Image size 512x512 | Field of view 700x700 mm | Slice index 350 | CT scan slice 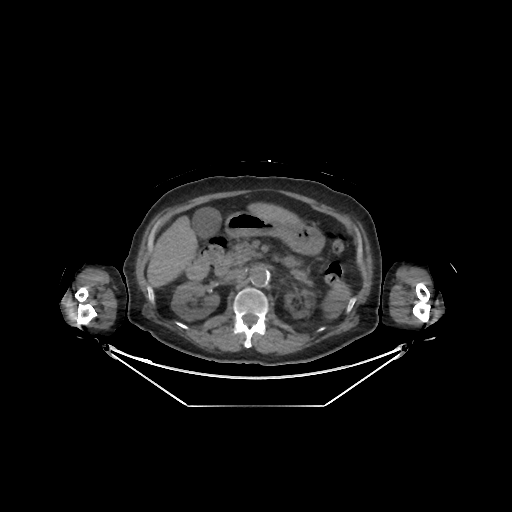
Bone at (left=75, top=287, right=96, bottom=326), (left=234, top=288, right=267, bottom=347), (left=413, top=283, right=430, bottom=321).
Liver at (left=250, top=204, right=299, bottom=224), (left=148, top=217, right=196, bottom=286).
Kidney at (left=171, top=280, right=219, bottom=320), (left=285, top=289, right=314, bottom=318).